Brain. Image size 240x240.
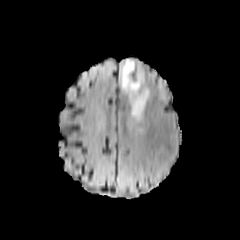
FLAIR MRI.
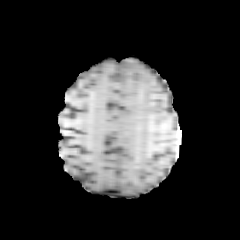
T1-weighted MRI.
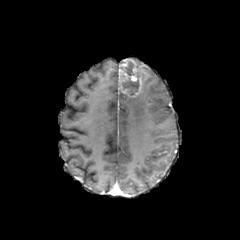
Post-contrast T1-weighted MR.
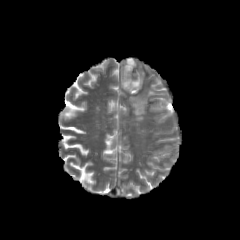
T2-weighted MRI.
enhancing tumor: (119,58,141,94) | edema: (139,67,146,86), (129,87,151,118) | non-enhancing tumor core: (122,78,139,96), (124,61,134,76)